Computed tomography | Image width 472 mm | Abdomen
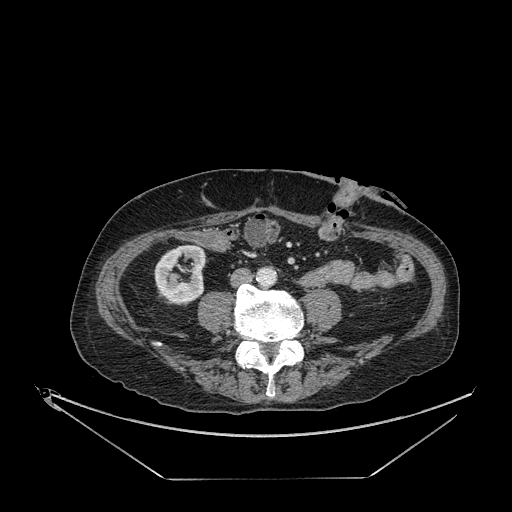

The kidney appears at 155,245,204,303.